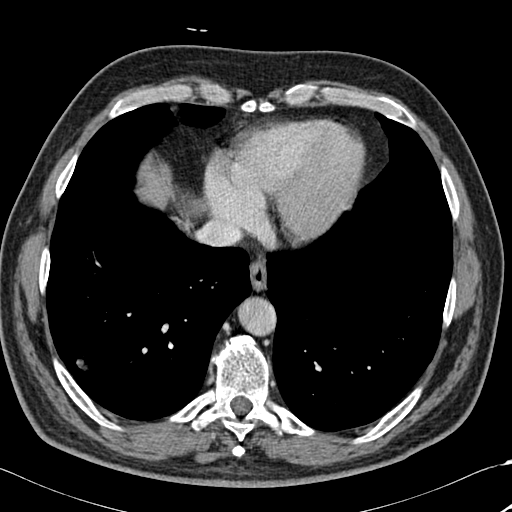
Computed tomography
Liver: bounding box 142 171 171 201.
Lung: bounding box 266 112 452 431, 46 103 251 420.
Bone: bounding box 243 101 270 111, 110 86 182 116, 39 249 49 289, 54 361 116 428, 233 446 243 455, 443 282 455 323, 357 389 420 442, 56 156 75 196, 361 96 405 120, 171 335 313 440, 442 168 458 218.